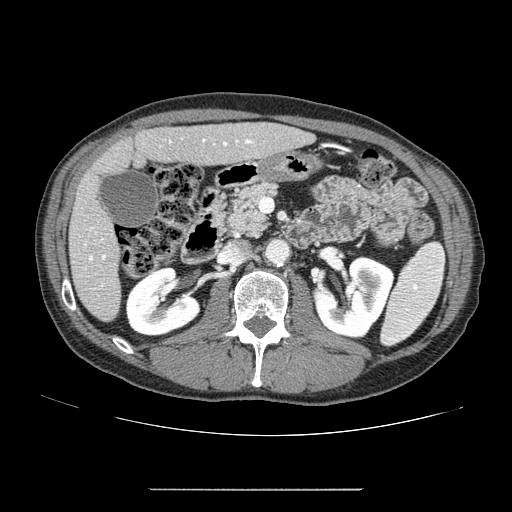

Computed tomography
pancreas:
  - 214:183:278:238